Field of view 330x330 mm. CT slice. Liver. Image size 512x512.

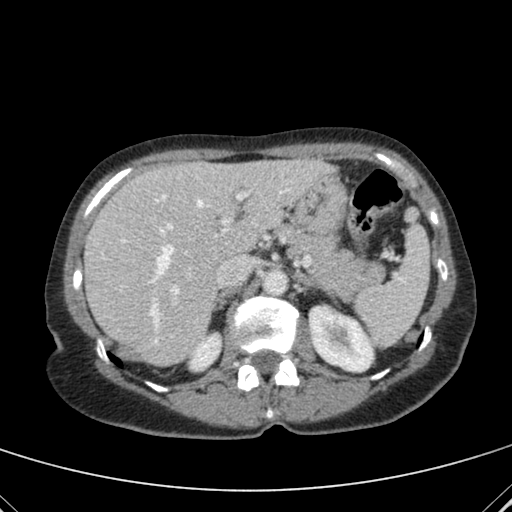

2 kidney regions are bounded by bbox(191, 335, 219, 369); bbox(310, 307, 372, 365). The liver lies within bbox(84, 160, 334, 363).